CT

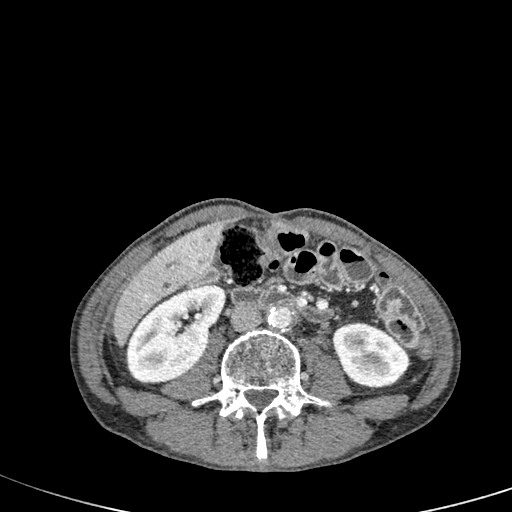

2 kidney regions appear at box(127, 285, 225, 381); box(333, 323, 408, 386). The liver is bounded by box(115, 220, 224, 346).